Cardiac, Slice 68 of 109, MR 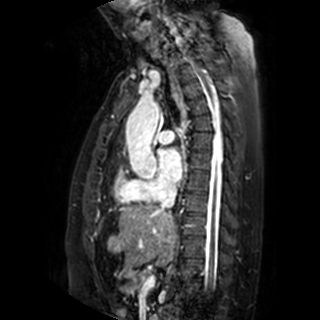

Annotated regions:
- left atrium: <box>159,149,182,182</box>